Image width 392 mm | CT | Image size 512x512

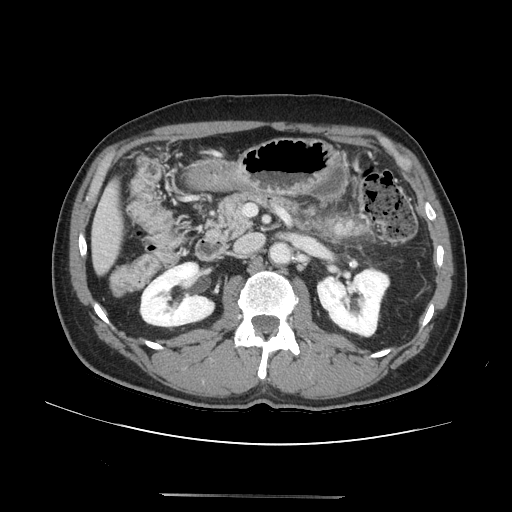 pancreas:
  - [x1=208, y1=194, x2=253, y2=241]
  - [x1=331, y1=218, x2=368, y2=238]
pancreatic_tumor:
  - [x1=320, y1=216, x2=339, y2=233]